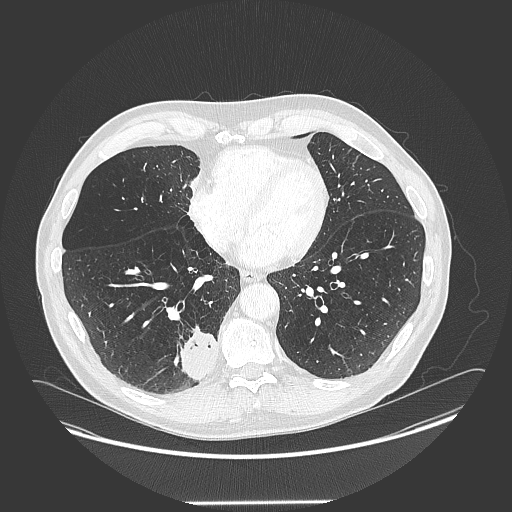
Lung. CT slice. {"lung_tumor": ["x1=181 y1=325 x2=217 y2=380"]}